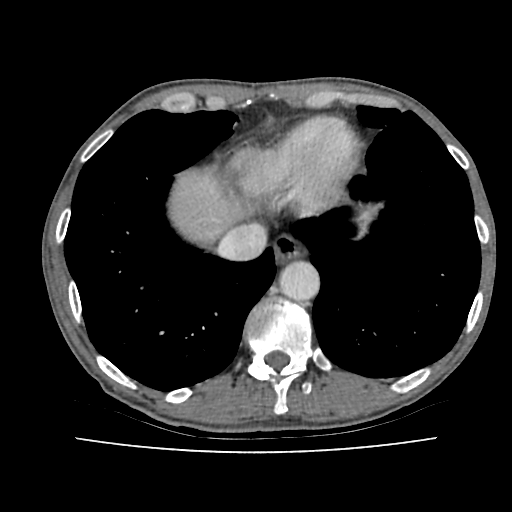 CT slice

{
  "liver": [
    "(x1=171, y1=169, x2=239, y2=235)",
    "(x1=340, y1=225, x2=367, y2=251)",
    "(x1=245, y1=172, x2=284, y2=195)"
  ]
}